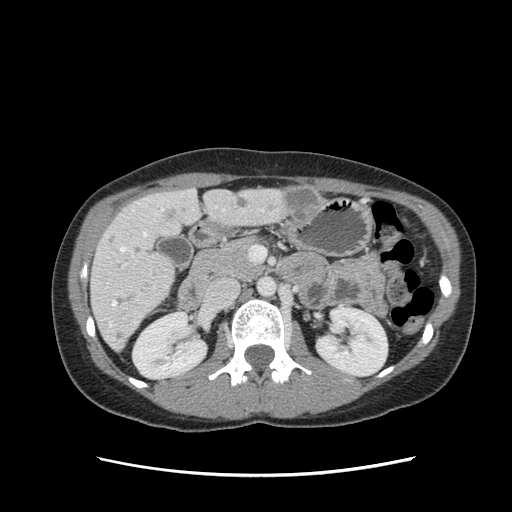
CT scan slice. Abdomen. pancreas: <bbox>192, 237, 262, 281</bbox>